Brain, Image size 240x240
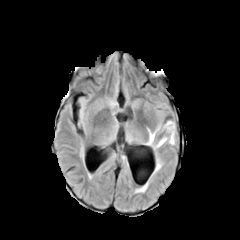
FLAIR magnetic resonance.
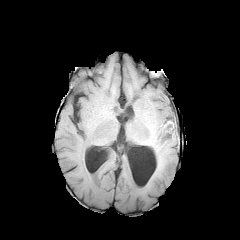
T1-weighted MR.
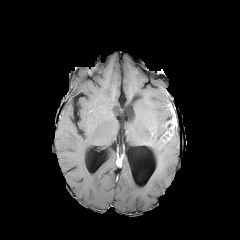
Same slice, post-contrast T1-weighted MR image.
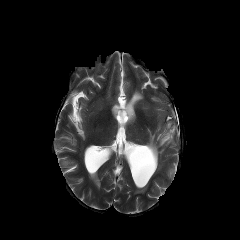
T2-weighted MR image of the same slice.
<segmentation>
  <edema>{"x1": 146, "y1": 126, "x2": 176, "y2": 149}, {"x1": 135, "y1": 183, "x2": 148, "y2": 192}, {"x1": 154, "y1": 156, "x2": 161, "y2": 173}</edema>
</segmentation>